Brain. Image size 240x240.
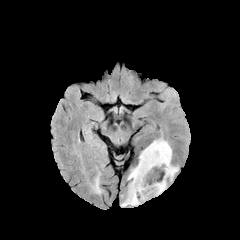
FLAIR MRI.
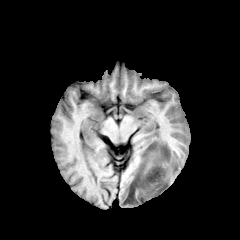
T1-weighted MRI.
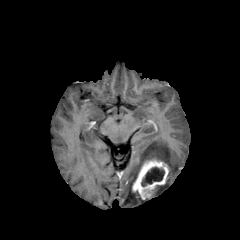
Post-contrast T1-weighted magnetic resonance.
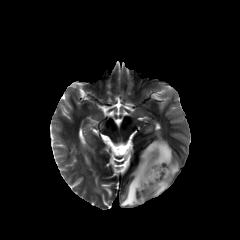
Same slice, T2-weighted MR image.
Non-enhancing tumor core: (142, 167, 164, 185).
Enhancing tumor: (131, 158, 169, 199).
Edema: (121, 137, 178, 205), (155, 183, 167, 195).